Head; Slice index 43
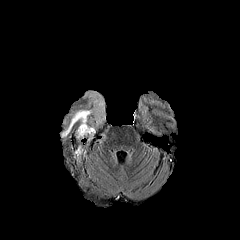
FLAIR MR.
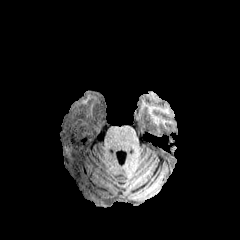
Same slice, T1-weighted MR.
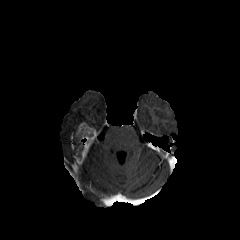
Post-contrast T1-weighted MR.
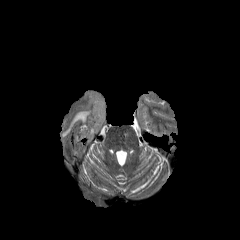
T2-weighted MR of the same slice.
Edema: bounding box 60,91,103,145.
Enhancing tumor: bounding box 74,121,96,157.